CT image; Abdomen; Image size 512x512; Slice 425 of 687

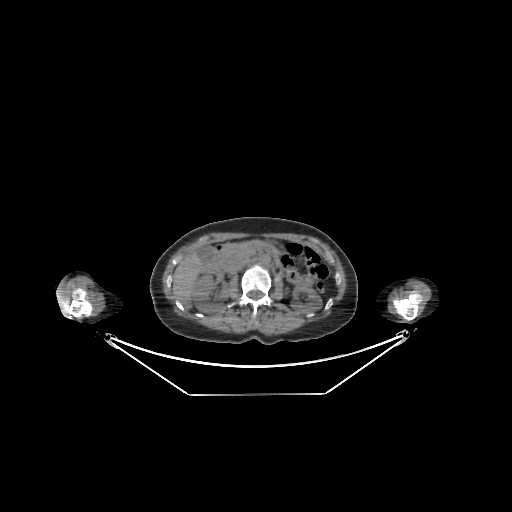 Liver — <bbox>173, 252, 214, 303</bbox>.
Kidney — <bbox>290, 284, 322, 317</bbox>, <bbox>190, 273, 230, 312</bbox>.